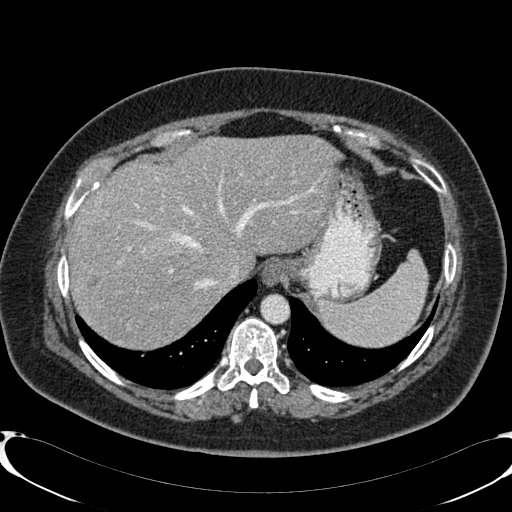

CT scan slice; Liver
Liver lesion: bounding box x1=123 y1=274 x2=130 y2=285, x1=74 y1=224 x2=85 y2=233, x1=86 y1=274 x2=100 y2=286.
Liver: bounding box x1=70 y1=136 x2=336 y2=346.